Image size 240x240, Slice 88/155, Brain
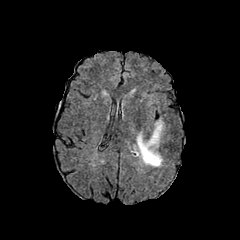
FLAIR MR image.
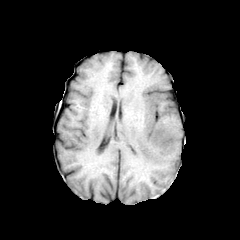
T1-weighted MR of the same slice.
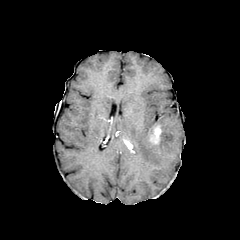
Same slice, post-contrast T1-weighted MR.
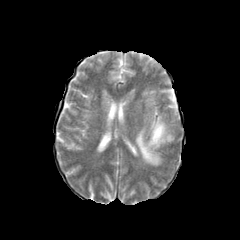
Same slice, T2-weighted MR image.
enhancing_tumor:
  - [148, 123, 163, 144]
edema:
  - [132, 117, 169, 166]